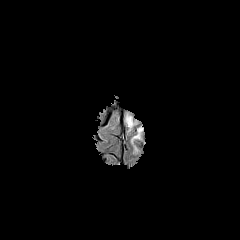
FLAIR MR.
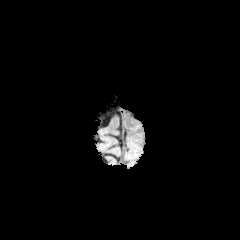
T1-weighted magnetic resonance.
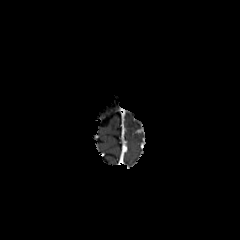
Same slice, post-contrast T1-weighted magnetic resonance.
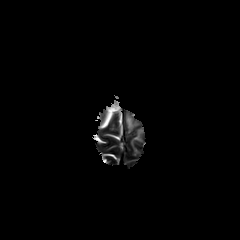
T2-weighted magnetic resonance.
Brain. 240x240.
Edema at {"x1": 132, "y1": 127, "x2": 143, "y2": 141}, {"x1": 125, "y1": 113, "x2": 134, "y2": 132}.